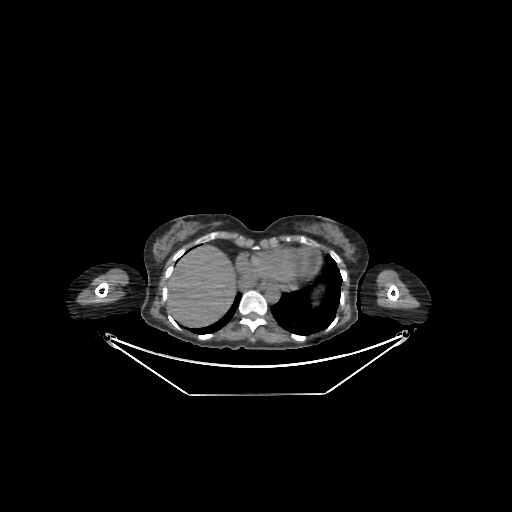 Liver; CT scan slice
The liver is bounded by [167,246,235,327].